Liver, CT scan slice, Image size 512x512
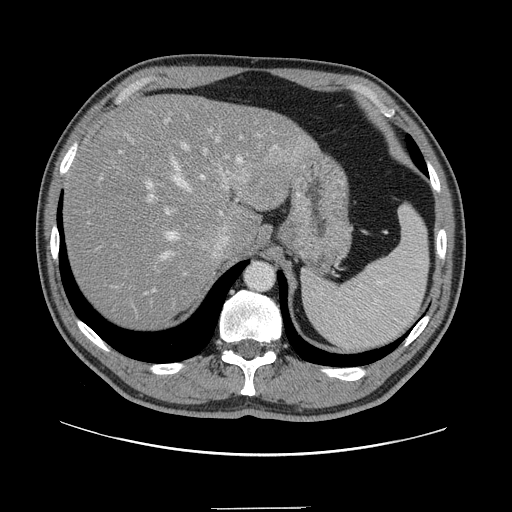 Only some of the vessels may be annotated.
<segmentation partial="true">
  <liver_tumor>{"x1": 242, "y1": 170, "x2": 283, "y2": 208}</liver_tumor>
  <hepatic_vessel shown="15" total="19">{"x1": 204, "y1": 149, "x2": 206, "y2": 154}, {"x1": 274, "y1": 146, "x2": 277, "y2": 148}, {"x1": 201, "y1": 176, "x2": 205, "y2": 179}, {"x1": 166, "y1": 119, "x2": 168, "y2": 122}, {"x1": 162, "y1": 253, "x2": 170, "y2": 258}, {"x1": 167, "y1": 232, "x2": 177, "y2": 239}, {"x1": 182, "y1": 143, "x2": 188, "y2": 148}, {"x1": 152, "y1": 290, "x2": 155, "y2": 291}, {"x1": 166, "y1": 209, "x2": 169, "y2": 214}, {"x1": 227, "y1": 172, "x2": 230, "y2": 175}, {"x1": 216, "y1": 137, "x2": 219, "y2": 141}, {"x1": 147, "y1": 182, "x2": 153, "y2": 201}, {"x1": 238, "y1": 158, "x2": 241, "y2": 163}, {"x1": 172, "y1": 159, "x2": 188, "y2": 189}, {"x1": 222, "y1": 185, "x2": 227, "y2": 190}</hepatic_vessel>
</segmentation>